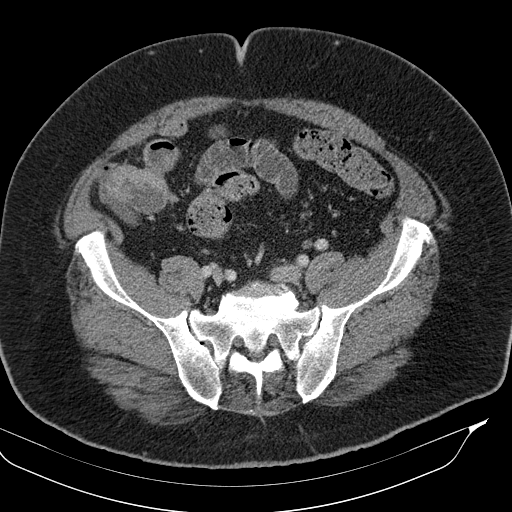

CT

Colon tumor — [x1=108, y1=166, x2=166, y2=202].